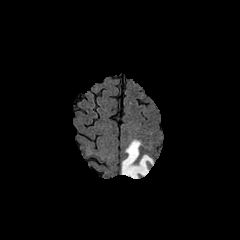
FLAIR MRI.
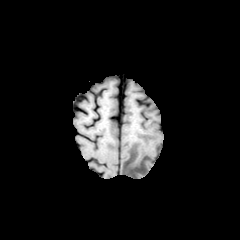
T1-weighted MR.
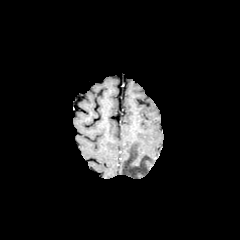
Post-contrast T1-weighted MRI.
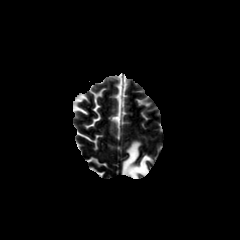
T2-weighted MR image.
240x240
Edema: bounding box (122,140,153,178).